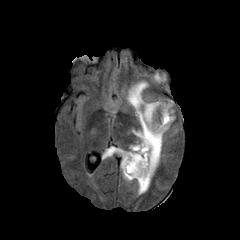
FLAIR MR image.
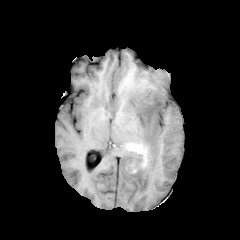
Same slice, T1-weighted magnetic resonance.
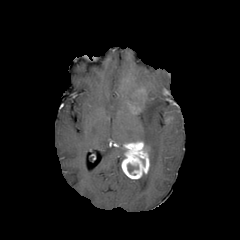
Post-contrast T1-weighted MR of the same slice.
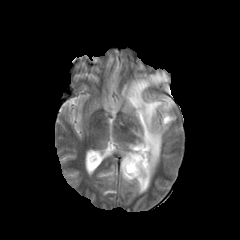
T2-weighted MR of the same slice.
Brain
The non-enhancing tumor core appears at [x1=130, y1=90, x2=143, y2=113]. 2 edema regions are bounded by [x1=150, y1=73, x2=165, y2=84], [x1=128, y1=79, x2=174, y2=194]. The enhancing tumor is bounded by [x1=122, y1=142, x2=149, y2=178].